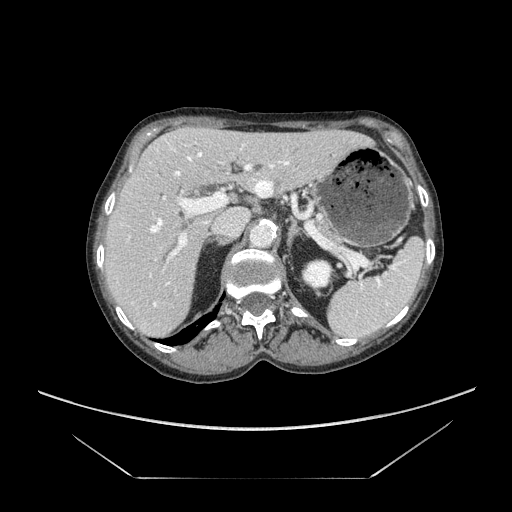
Abdomen | Computed tomography
The pancreas is at <bbox>314, 216, 343, 244</bbox>.